Slice 40/155. 240x240.
FLAIR MRI.
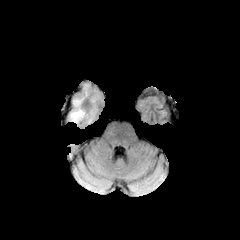
T1-weighted MR.
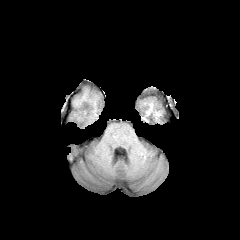
Post-contrast T1-weighted magnetic resonance.
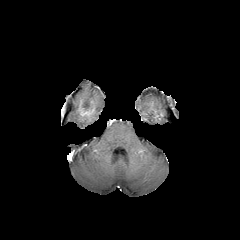
T2-weighted magnetic resonance.
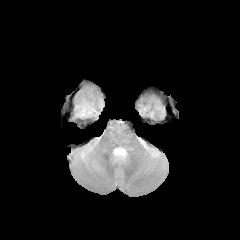
Edema = bbox(71, 99, 91, 120).